Image width 345 mm | Computed tomography

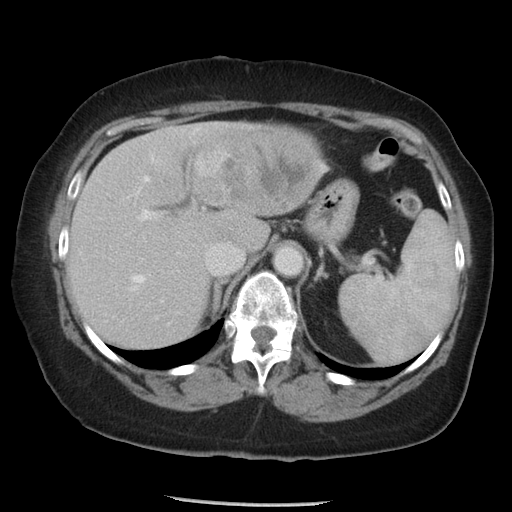 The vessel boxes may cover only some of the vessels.
11 hepatic vessel regions are located at (142,176,149,181), (216,246,219,248), (150,152,158,162), (148,274,150,275), (160,300,162,301), (138,209,156,219), (216,227,221,227), (130,275,144,290), (185,200,227,223), (127,187,140,197), (79,250,81,253). The liver tumor appears at (191,127,320,214).